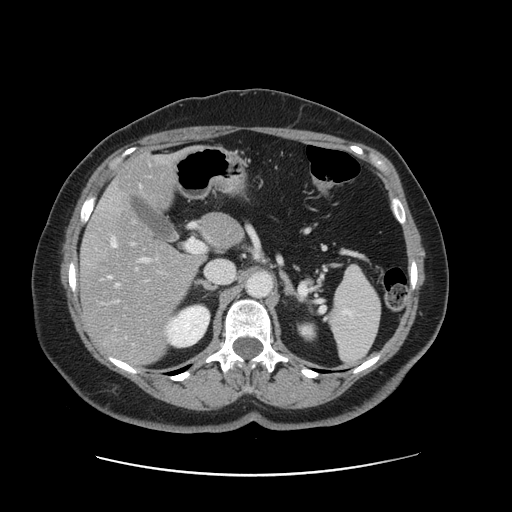

CT image, Abdomen

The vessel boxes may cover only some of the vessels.
<segmentation>
  <hepatic_vessel>156:258:157:259, 116:283:119:286, 108:275:111:278, 132:242:135:244, 141:257:149:261, 111:237:116:246, 115:300:118:302</hepatic_vessel>
</segmentation>